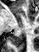 Hippocampus | MR image | 39x52 px
<segmentation>
  <posterior_hippocampus>x1=10, y1=33, x2=22, y2=45</posterior_hippocampus>
</segmentation>